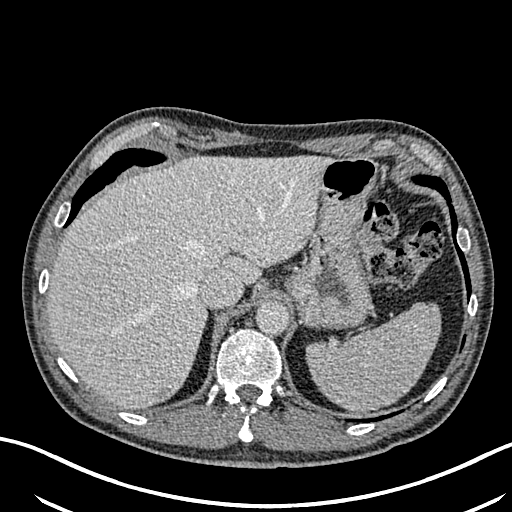 CT image, Abdomen
liver: x1=49, y1=156, x2=332, y2=408 | hepatic lesion: x1=177, y1=340, x2=185, y2=352; x1=156, y1=387, x2=170, y2=400